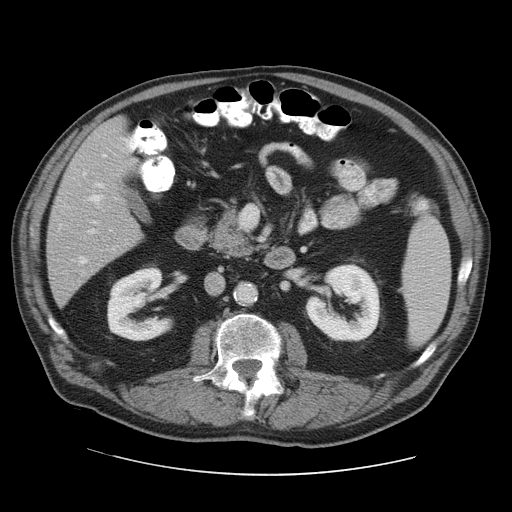 CT slice. Liver. 512x512.
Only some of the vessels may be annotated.
hepatic_vessel:
  - <bbox>103, 154, 105, 156</bbox>
  - <bbox>96, 183, 102, 187</bbox>
  - <bbox>90, 195, 99, 200</bbox>
  - <bbox>80, 256, 85, 262</bbox>